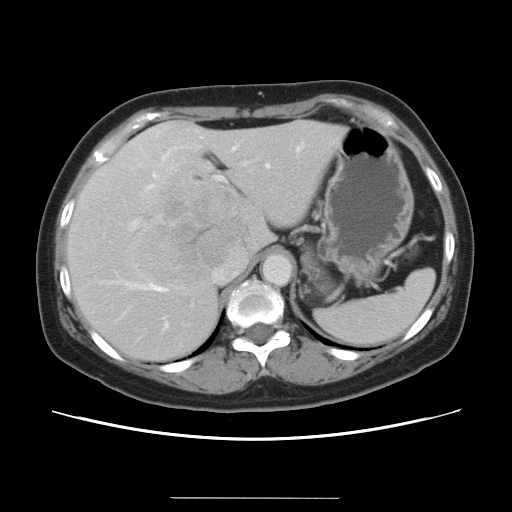 CT scan slice.
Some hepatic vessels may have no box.
liver tumor: rect(137, 165, 252, 285) | hepatic vessel: rect(200, 136, 202, 138); rect(147, 185, 153, 189); rect(142, 222, 144, 224); rect(153, 175, 155, 177); rect(266, 165, 268, 167); rect(156, 216, 159, 219); rect(242, 161, 251, 164); rect(162, 317, 167, 329); rect(129, 220, 138, 230); rect(196, 146, 199, 148); rect(214, 176, 223, 180); rect(231, 146, 237, 151); rect(104, 281, 165, 291); rect(296, 142, 305, 152)